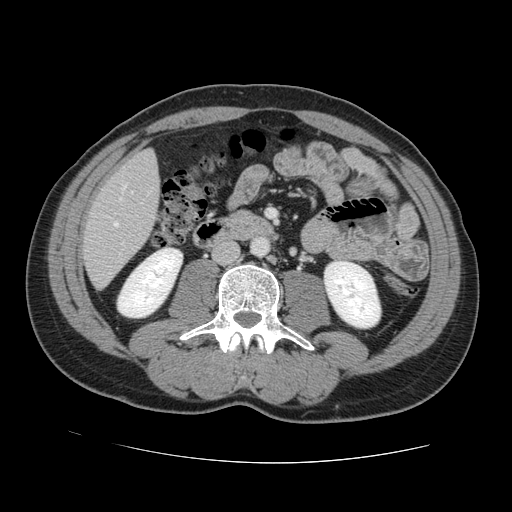

CT slice | 512x512

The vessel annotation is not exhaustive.
Segmented structures:
• hepatic vessel: (left=114, top=222, right=117, bottom=226), (left=121, top=242, right=123, bottom=244), (left=122, top=182, right=127, bottom=189), (left=119, top=194, right=121, bottom=199), (left=109, top=272, right=111, bottom=273)